Brain | Image size 240x240
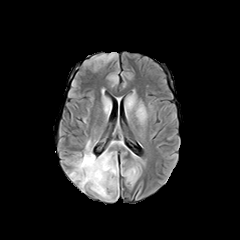
FLAIR MR image.
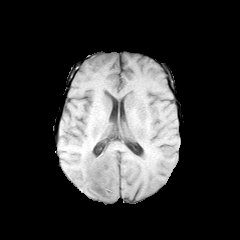
T1-weighted magnetic resonance.
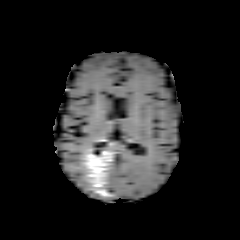
Post-contrast T1-weighted MR image.
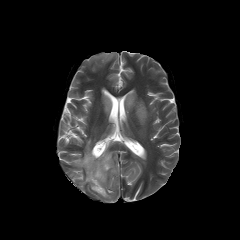
T2-weighted magnetic resonance.
Non-enhancing tumor core = 84, 156, 111, 197.
Edema = 106, 162, 115, 175; 72, 146, 89, 186.
Enhancing tumor = 82, 152, 101, 165; 89, 169, 107, 196.